CT image, 512x512, Abdomen 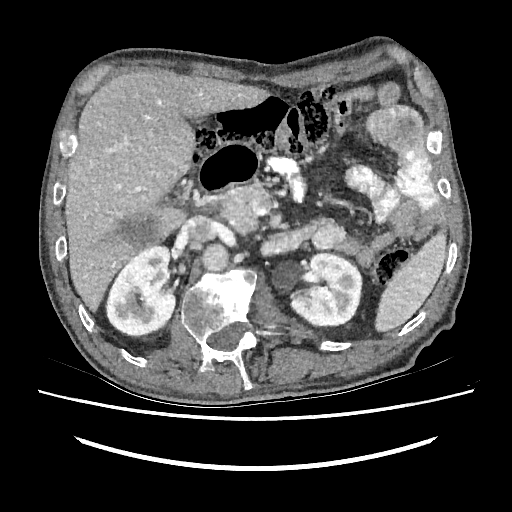
The hepatic lesion lies within 113,212,162,250. 2 kidney regions appear at 292,253,361,325; 107,246,174,334. The liver lies within 66,71,266,311.